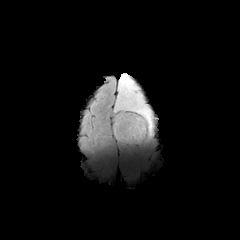
FLAIR magnetic resonance.
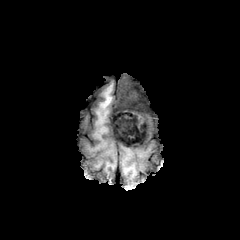
Same slice, T1-weighted MR image.
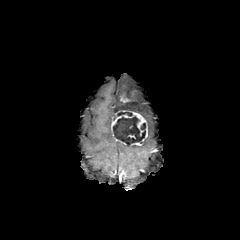
Post-contrast T1-weighted MR image.
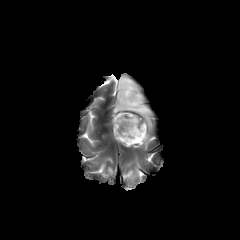
T2-weighted MR of the same slice.
240x240 px
enhancing tumor: x1=122, y1=112, x2=147, y2=138; x1=111, y1=116, x2=121, y2=135 | edema: x1=117, y1=73, x2=152, y2=132 | non-enhancing tumor core: x1=113, y1=116, x2=145, y2=145; x1=113, y1=100, x2=137, y2=120